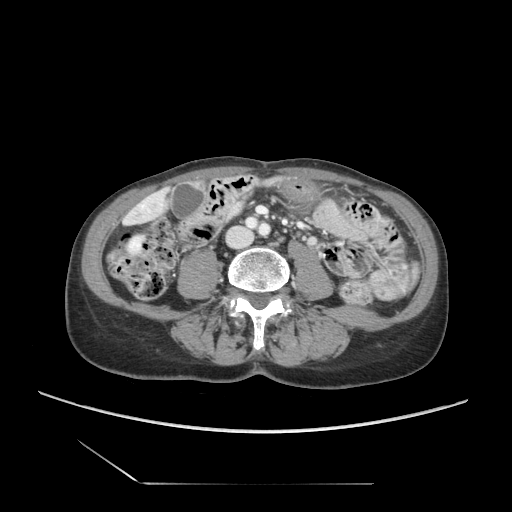

CT image.
Annotated regions:
* pancreas: [x1=232, y1=205, x2=241, y2=215]